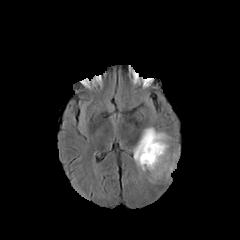
FLAIR MR.
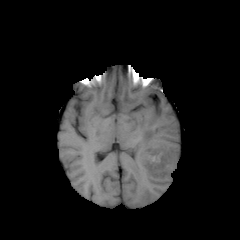
T1-weighted magnetic resonance of the same slice.
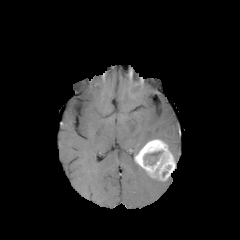
Same slice, post-contrast T1-weighted MR image.
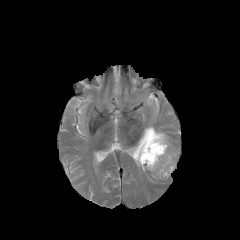
T2-weighted magnetic resonance of the same slice.
Brain
enhancing_tumor:
  - 134:139:175:181
edema:
  - 173:148:179:168
  - 129:125:172:153
non-enhancing_tumor_core:
  - 148:151:161:159